Abdomen. 512x512 px. Computed tomography.

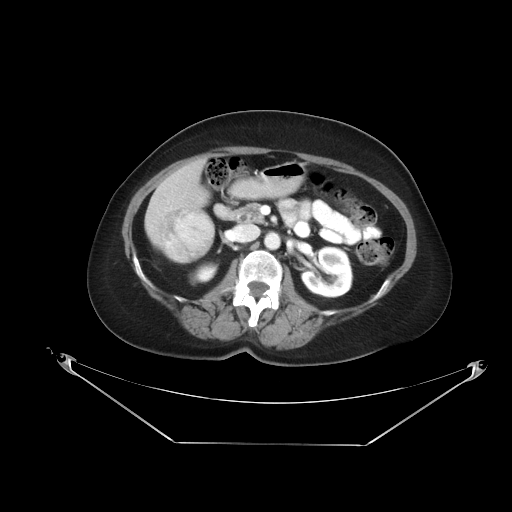
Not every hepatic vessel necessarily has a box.
liver_tumor:
  - bbox(162, 209, 214, 262)
hepatic_vessel:
  - bbox(149, 226, 152, 231)
  - bbox(159, 242, 162, 243)